Slice 284 of 299 | Image size 512x512 | Head | CT image 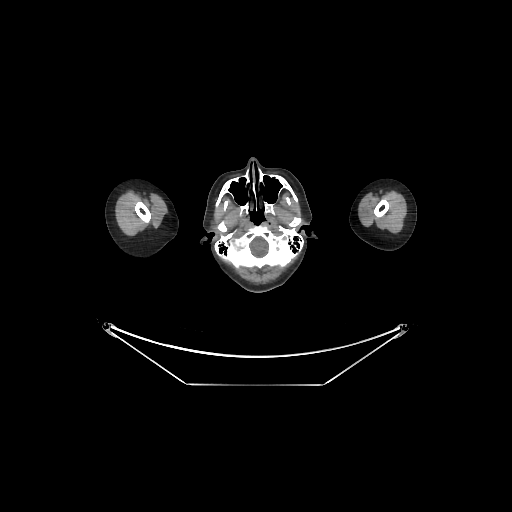
Brain — 249, 236, 268, 257.